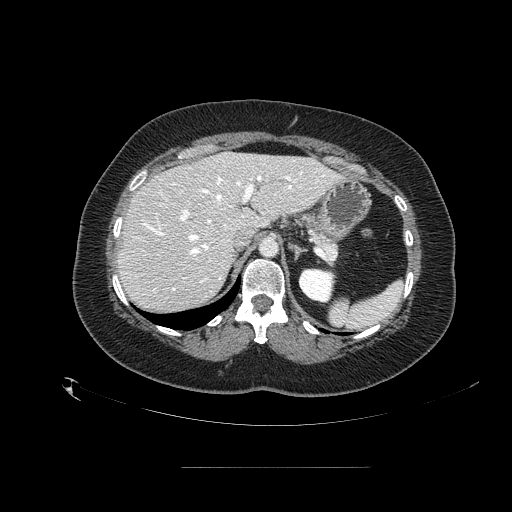
Image size 512x512; CT image
Annotated regions:
• pancreas: bbox=[306, 225, 340, 262]